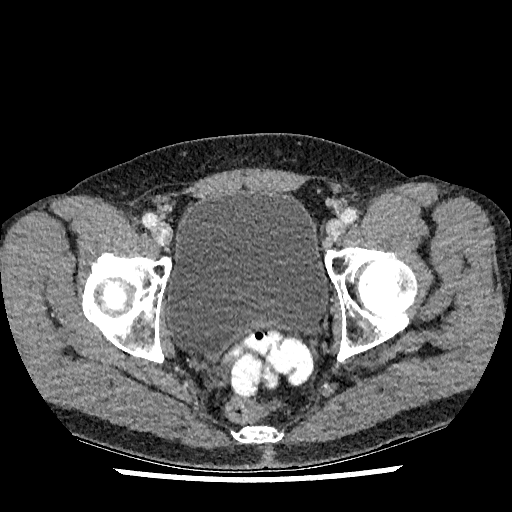
CT

<segmentation>
  <urinary_bladder>l=165, t=191, r=328, b=355</urinary_bladder>
</segmentation>